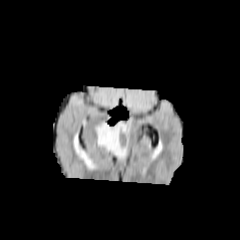
FLAIR MR.
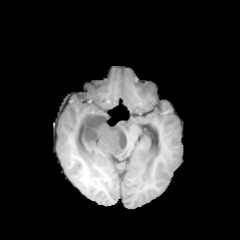
Same slice, T1-weighted magnetic resonance.
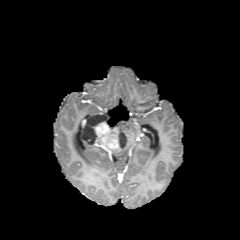
Post-contrast T1-weighted MRI of the same slice.
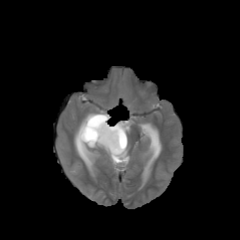
T2-weighted magnetic resonance of the same slice.
Head
{"enhancing_tumor": ["bbox(92, 121, 121, 152)"], "non-enhancing_tumor_core": ["bbox(80, 111, 115, 151)", "bbox(117, 130, 130, 150)"], "edema": ["bbox(112, 147, 128, 158)", "bbox(116, 121, 129, 135)", "bbox(77, 127, 83, 146)"]}